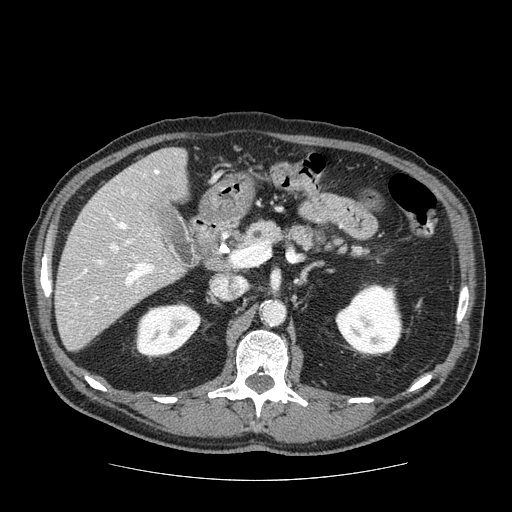

512x512 | Abdomen | CT scan slice
Pancreas at <box>239,220,370,260</box>.